CT
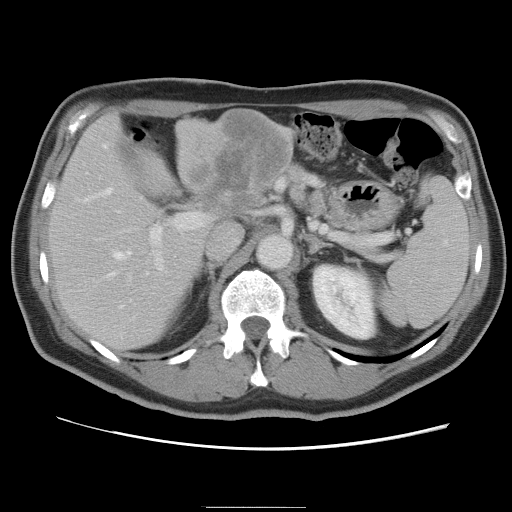

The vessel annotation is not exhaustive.
Liver tumor at 189, 115, 283, 217.
Hepatic vessel at 106, 271, 115, 278; 149, 224, 161, 243; 118, 210, 120, 211; 152, 250, 162, 268; 113, 250, 130, 258; 103, 144, 106, 147; 146, 271, 147, 273; 119, 305, 122, 307; 172, 211, 206, 230; 128, 275, 130, 278; 77, 188, 110, 200.